Liver; Slice 80 of 174; Computed tomography
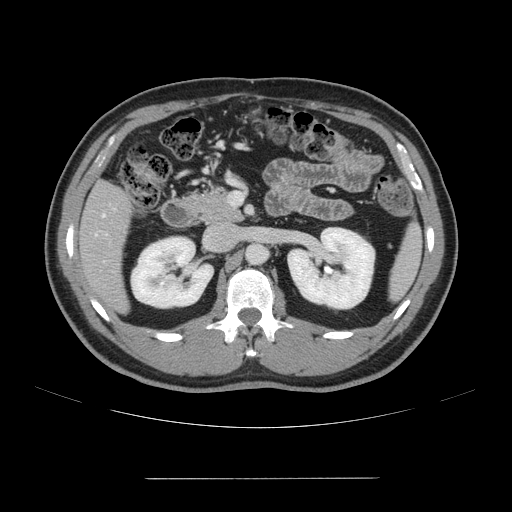
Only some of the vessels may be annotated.
Segmented structures:
- hepatic vessel: [102, 214, 104, 217], [95, 232, 97, 236]